FLAIR MRI.
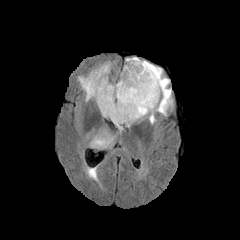
T1-weighted magnetic resonance.
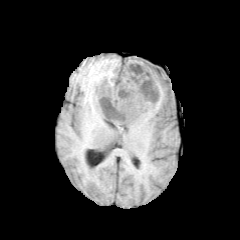
Post-contrast T1-weighted MRI.
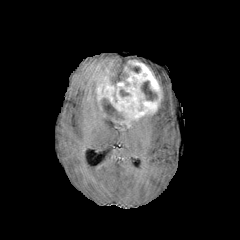
T2-weighted magnetic resonance.
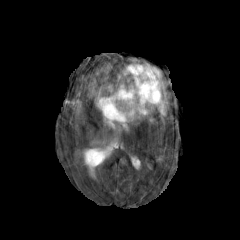
The enhancing tumor is at <bbox>95, 60, 162, 127</bbox>. 4 non-enhancing tumor core regions appear at <bbox>129, 66, 141, 73</bbox>, <bbox>100, 99, 124, 120</bbox>, <bbox>120, 89, 131, 97</bbox>, <bbox>141, 81, 157, 101</bbox>. 4 edema regions are located at <bbox>115, 124, 125, 133</bbox>, <bbox>91, 129, 116, 148</bbox>, <bbox>118, 57, 173, 124</bbox>, <bbox>78, 61, 111, 106</bbox>.